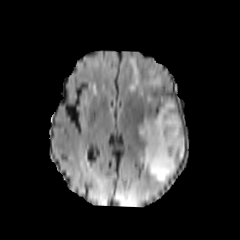
FLAIR MR image.
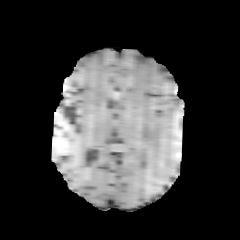
T1-weighted MR.
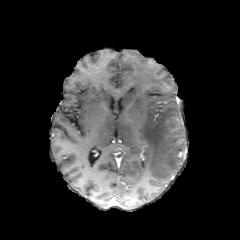
Post-contrast T1-weighted MR image of the same slice.
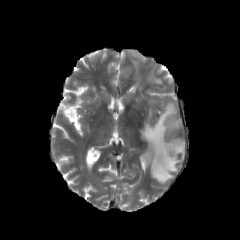
T2-weighted MR of the same slice.
240x240
Edema = 138, 101, 184, 182; 129, 59, 142, 91; 147, 75, 162, 86.